Slice index 29, CT slice

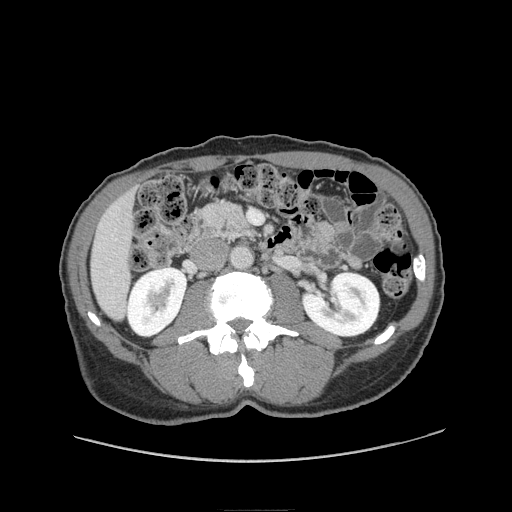
Segmented structures:
- pancreas: region(202, 202, 254, 239)